Hippocampus, MRI
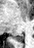

Posterior hippocampus: bounding box x1=12 y1=34 x2=23 y2=41.